Computed tomography | Slice index 504 | Field of view 385x385 mm | 512x512 px
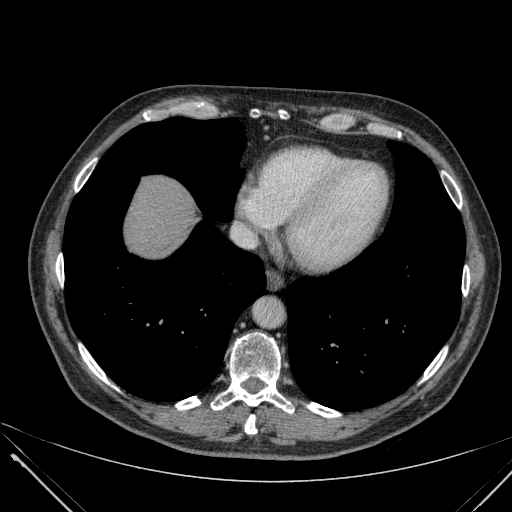 The liver appears at <bbox>128, 177, 198, 256</bbox>.